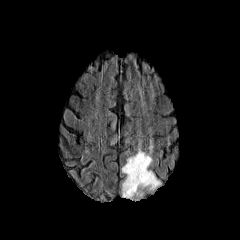
FLAIR MR.
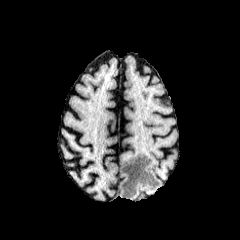
T1-weighted MRI of the same slice.
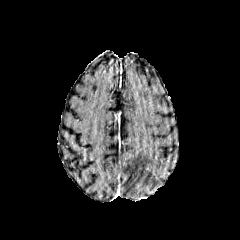
Post-contrast T1-weighted MRI.
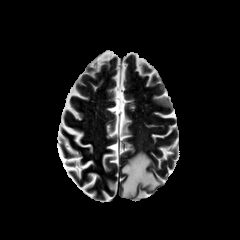
T2-weighted MRI.
240x240
edema: {"x1": 118, "y1": 151, "x2": 161, "y2": 201}